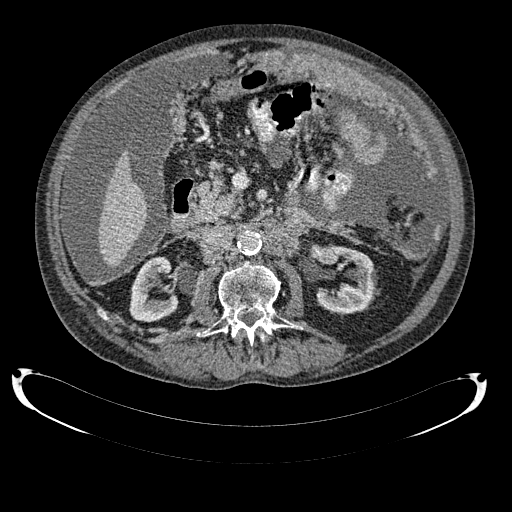
CT
2 kidney regions are located at x1=314, y1=246, x2=373, y2=313; x1=130, y1=257, x2=177, y2=321. The liver is bounded by x1=98, y1=150, x2=146, y2=268.